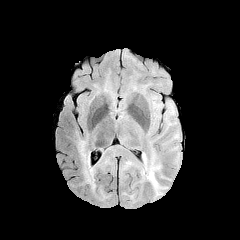
FLAIR MR.
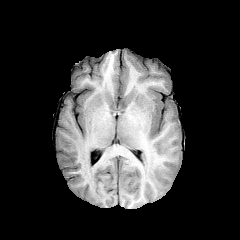
Same slice, T1-weighted MRI.
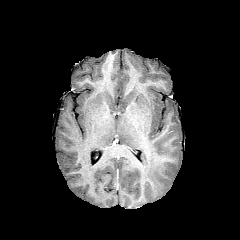
Post-contrast T1-weighted magnetic resonance.
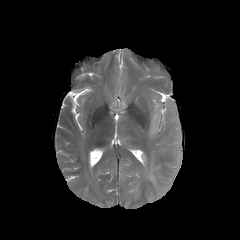
T2-weighted MR of the same slice.
240x240 px. Head.
edema:
  - rect(78, 142, 96, 185)
  - rect(140, 154, 167, 191)